Liver | 512x512 | Image width 330 mm | Slice 449 of 630 | CT slice 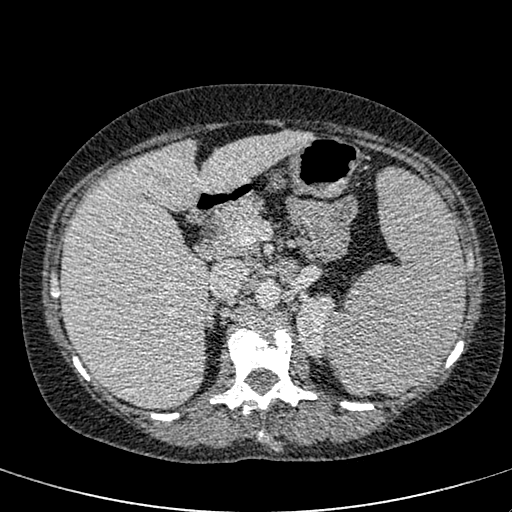 The kidney is located at [x1=297, y1=296, x2=333, y2=357]. The liver appears at [x1=62, y1=132, x2=314, y2=408].